Head; 240x240 px
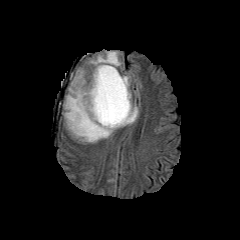
FLAIR magnetic resonance.
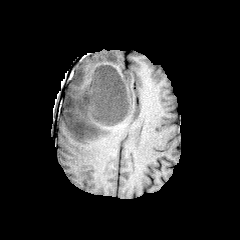
T1-weighted MR image of the same slice.
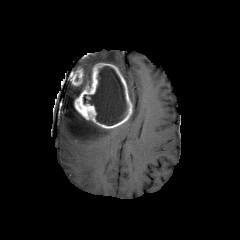
Post-contrast T1-weighted MR image.
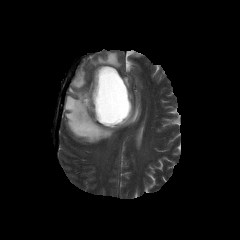
T2-weighted MR of the same slice.
Findings:
• enhancing tumor: 71, 63, 132, 128
• edema: 80, 50, 123, 82; 62, 75, 138, 143
• non-enhancing tumor core: 89, 66, 127, 125